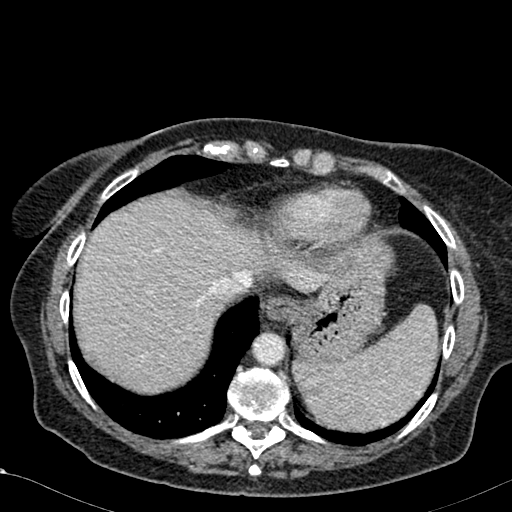

CT slice; Liver

liver:
  - {"x1": 78, "y1": 199, "x2": 324, "y2": 391}